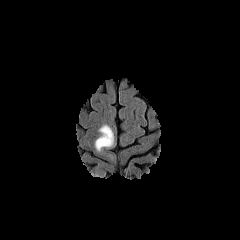
FLAIR MRI.
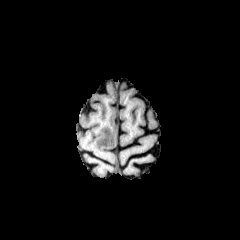
T1-weighted MR image.
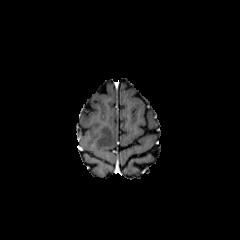
Post-contrast T1-weighted magnetic resonance.
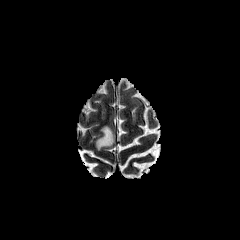
Same slice, T2-weighted MRI.
Brain.
edema:
  - 95 126 113 150